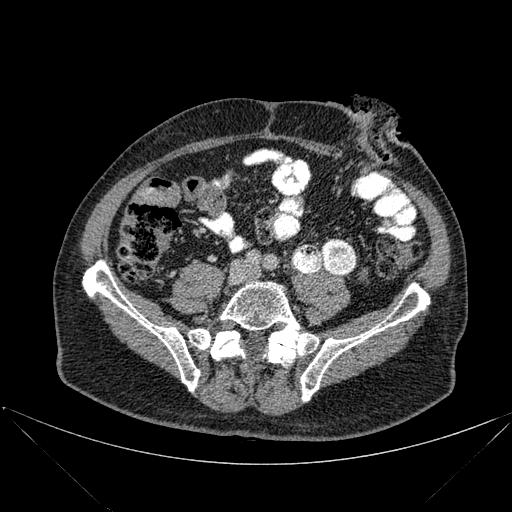

CT image
4 bone regions appear at [x1=220, y1=282, x2=318, y2=365], [x1=300, y1=283, x2=429, y2=400], [x1=83, y1=260, x2=199, y2=391], [x1=188, y1=329, x2=243, y2=359].